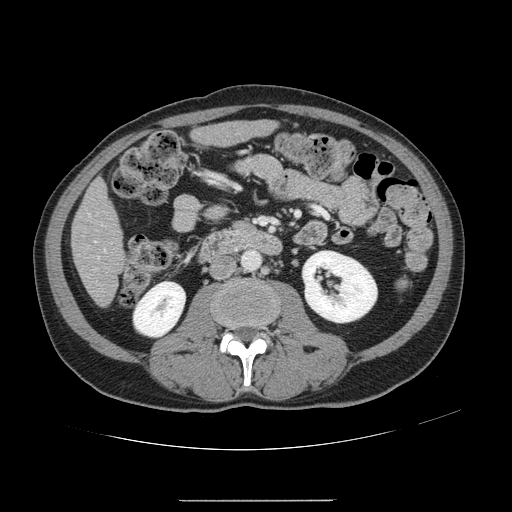
512x512 px. CT slice.

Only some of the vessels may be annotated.
{"hepatic_vessel": ["103 249 105 251"]}